MRI.

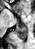 Posterior hippocampus: bounding box 15,24,27,38.